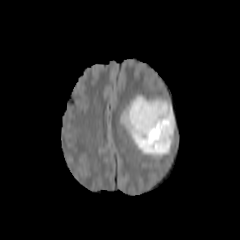
FLAIR MR.
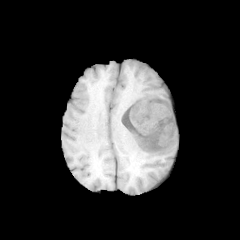
T1-weighted MR.
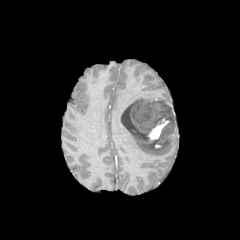
Post-contrast T1-weighted MR image.
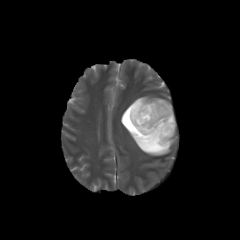
Same slice, T2-weighted MR image.
non-enhancing_tumor_core:
  - (left=121, top=98, right=175, bottom=149)
edema:
  - (left=122, top=95, right=168, bottom=115)
  - (left=120, top=117, right=172, bottom=156)
enhancing_tumor:
  - (left=147, top=117, right=169, bottom=142)